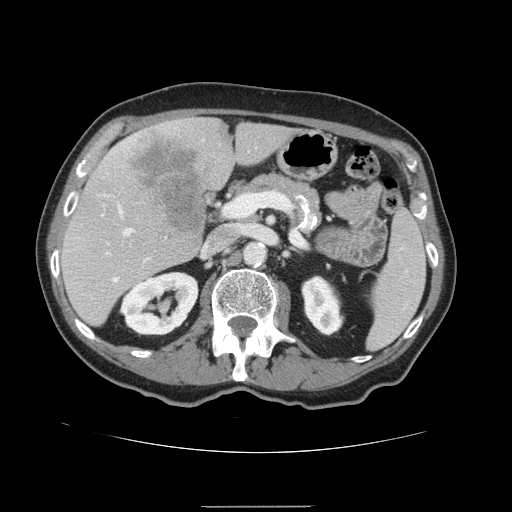

CT image, 512x512, Abdomen
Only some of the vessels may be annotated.
hepatic vessel: {"x1": 223, "y1": 193, "x2": 255, "y2": 216}, {"x1": 124, "y1": 228, "x2": 132, "y2": 235}, {"x1": 119, "y1": 206, "x2": 122, "y2": 213}, {"x1": 203, "y1": 241, "x2": 224, "y2": 256}, {"x1": 226, "y1": 224, "x2": 245, "y2": 233}, {"x1": 113, "y1": 278, "x2": 116, "y2": 281} | liver tumor: {"x1": 127, "y1": 135, "x2": 211, "y2": 234}